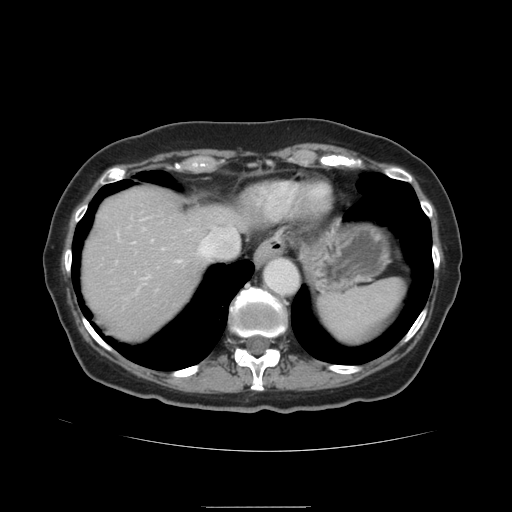
CT image, Liver
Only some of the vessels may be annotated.
hepatic vessel: 231,228,233,230